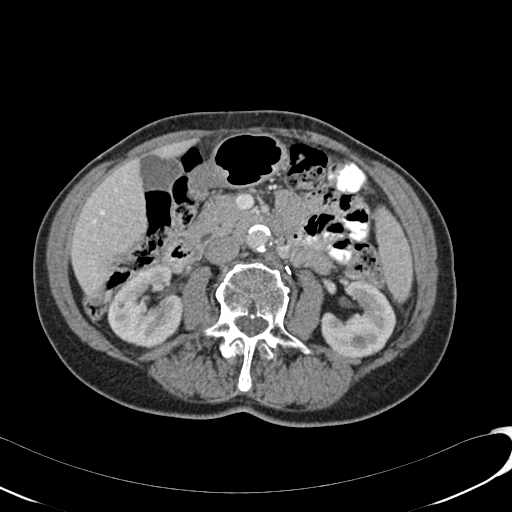 CT slice.
2 liver regions are bounded by (left=155, top=138, right=197, bottom=157), (left=72, top=159, right=145, bottom=294). 2 kidney regions are bounded by (left=322, top=280, right=394, bottom=357), (left=108, top=264, right=182, bottom=346).